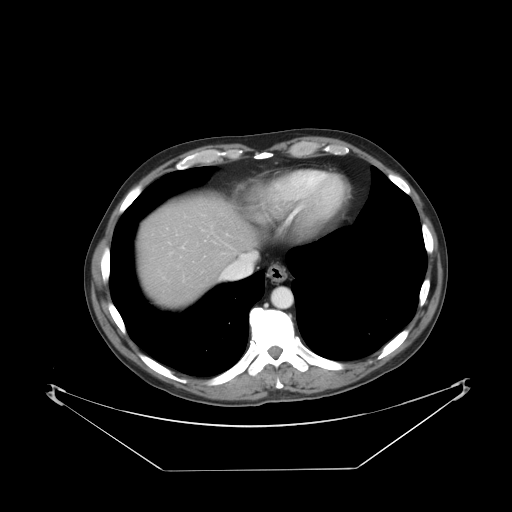
Computed tomography. 512x512 px. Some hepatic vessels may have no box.
Hepatic vessel at rect(181, 246, 183, 248); rect(249, 255, 252, 256); rect(241, 255, 243, 257).